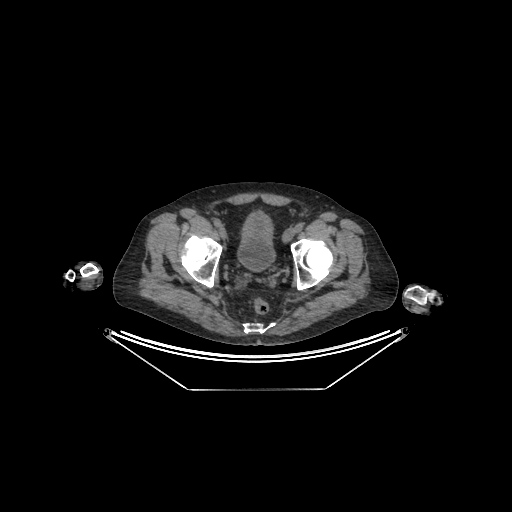 512x512 px | Lower abdomen | CT scan slice

Urinary bladder = x1=237 y1=210 x2=276 y2=271.